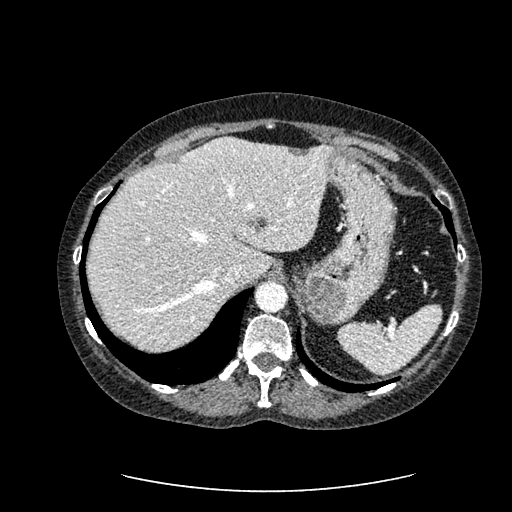
Abdomen | Computed tomography | Image size 512x512

2 hepatic lesion regions appear at [286, 147, 310, 156], [257, 218, 265, 228]. The liver is at [87, 137, 330, 348].